Slice 67 of 155
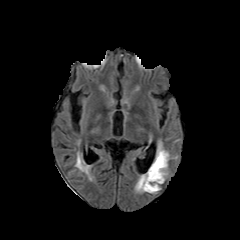
FLAIR MR.
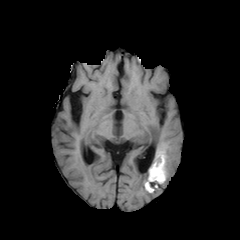
T1-weighted MR image.
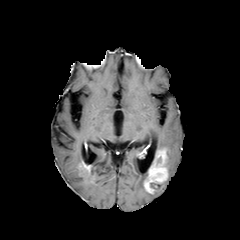
Same slice, post-contrast T1-weighted magnetic resonance.
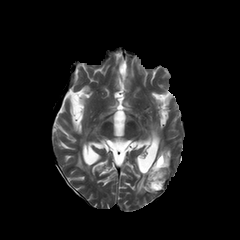
T2-weighted MRI.
non-enhancing_tumor_core:
  - (149, 149, 165, 169)
  - (149, 182, 161, 190)
edema:
  - (75, 154, 89, 173)
  - (134, 173, 147, 192)
  - (166, 149, 171, 179)
enhancing_tumor:
  - (144, 151, 166, 191)